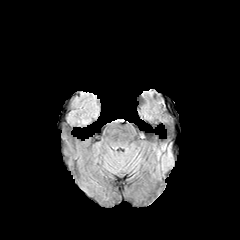
FLAIR MR.
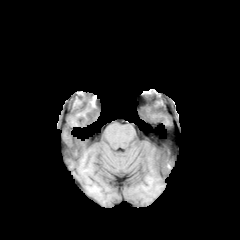
Same slice, T1-weighted MR image.
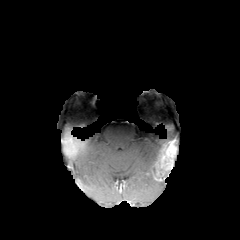
Post-contrast T1-weighted MRI.
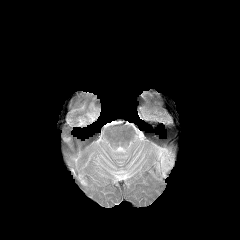
Same slice, T2-weighted MR.
Image size 240x240.
Non-enhancing tumor core at bbox(153, 140, 178, 181).